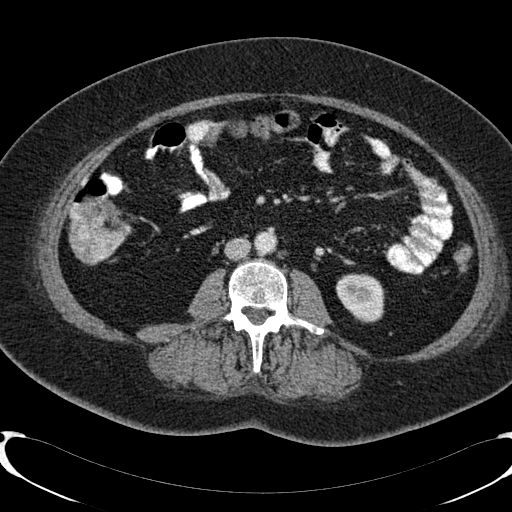 Abdomen. Computed tomography.
Kidney: [337,275,382,320].